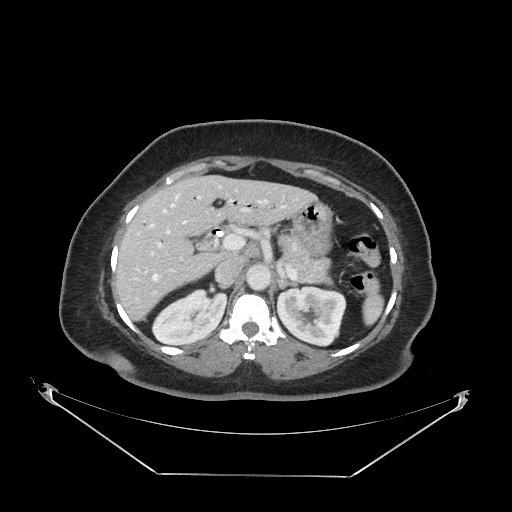
Abdomen, CT scan slice
pancreas: 280, 233, 329, 283